Field of view 240x240 mm | Brain | 240x240
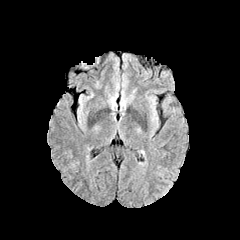
FLAIR MR.
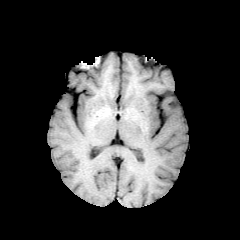
T1-weighted MR image of the same slice.
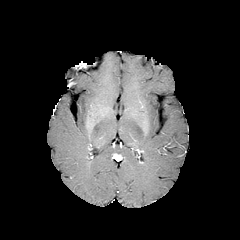
Same slice, post-contrast T1-weighted magnetic resonance.
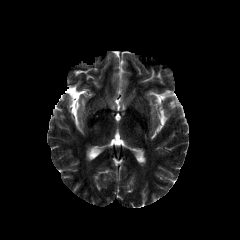
T2-weighted magnetic resonance.
edema:
  - x1=149, y1=97, x2=157, y2=122